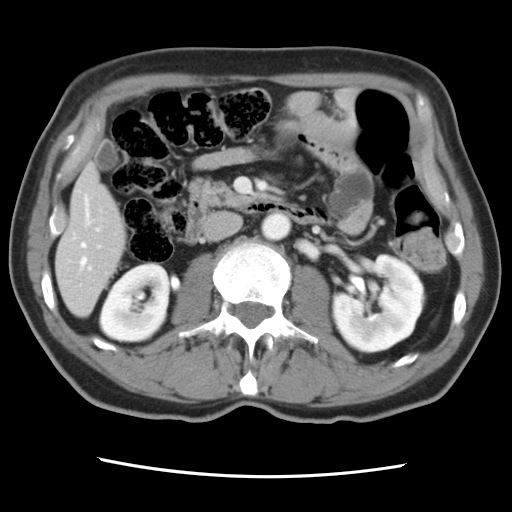

CT scan slice
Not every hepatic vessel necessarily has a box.
6 hepatic vessel regions appear at box=[96, 228, 99, 230]; box=[85, 195, 91, 223]; box=[82, 243, 85, 246]; box=[98, 245, 100, 247]; box=[80, 258, 86, 265]; box=[89, 267, 91, 269].